Slice 310/333. CT.

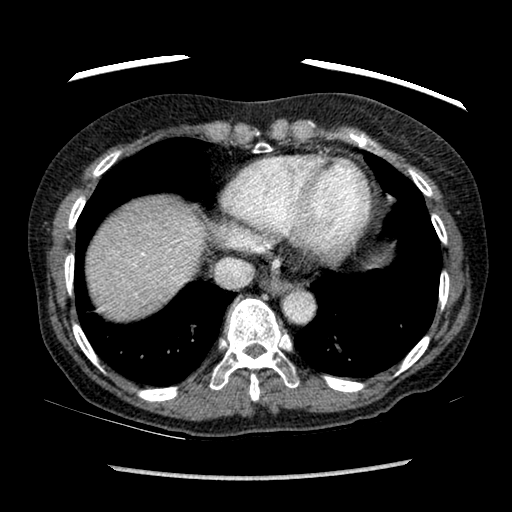

Annotated regions:
- liver: <bbox>88, 200, 205, 317</bbox>